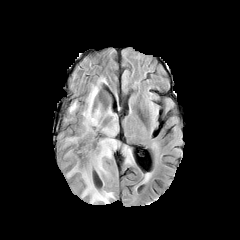
FLAIR MR.
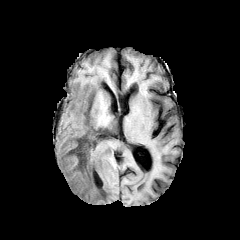
T1-weighted MR image.
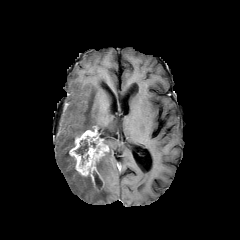
Same slice, post-contrast T1-weighted magnetic resonance.
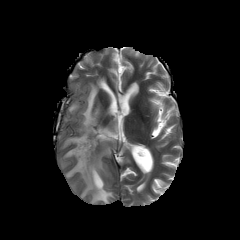
T2-weighted MR.
Head
Findings:
• enhancing tumor: x1=69 y1=129 x2=107 y2=175
• edema: x1=64 y1=78 x2=120 y2=203, x1=65 y1=101 x2=79 y2=121
• non-enhancing tumor core: x1=74 y1=139 x2=101 y2=164